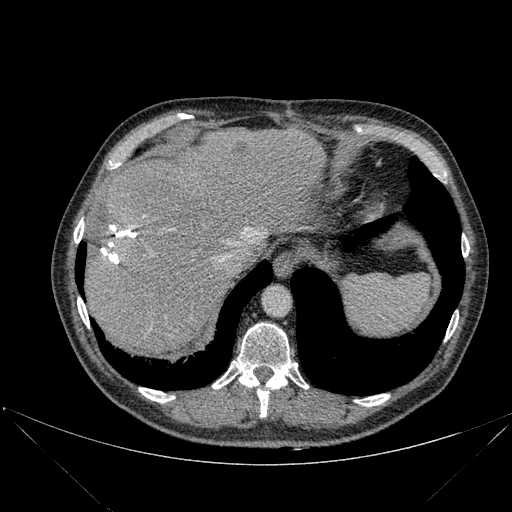

CT scan slice, Image size 512x512
4 lung regions are located at <box>93,261,272,389</box>, <box>75,242,85,295</box>, <box>291,157,464,395</box>, <box>345,215,394,245</box>. 2 liver regions are bounded by <box>84,130,325,353</box>, <box>244,241,253,268</box>. The focal liver lesion is located at <box>234,141,246,153</box>. 8 bone regions appear at <box>355,394,389,406</box>, <box>212,323,308,388</box>, <box>74,218,83,243</box>, <box>444,316,458,341</box>, <box>462,234,469,256</box>, <box>77,298,89,327</box>, <box>257,389,269,416</box>, <box>139,388,174,402</box>.